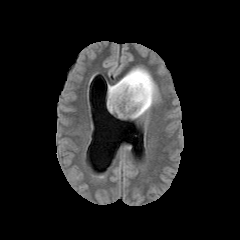
FLAIR MR.
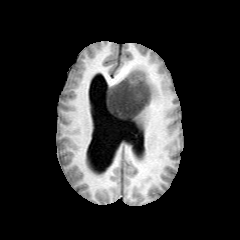
Same slice, T1-weighted MR image.
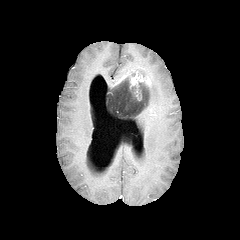
Post-contrast T1-weighted MRI.
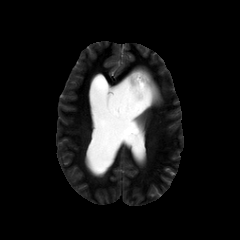
T2-weighted MRI of the same slice.
edema: x1=125, y1=64, x2=163, y2=120 | non-enhancing tumor core: x1=107, y1=78, x2=151, y2=122 | enhancing tumor: x1=113, y1=68, x2=152, y2=101